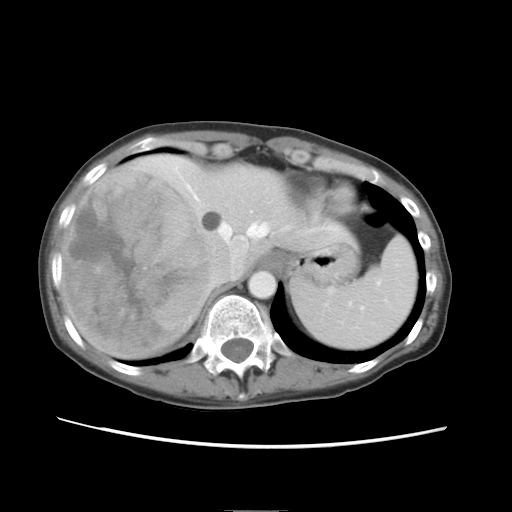
CT scan slice, Liver

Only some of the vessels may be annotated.
Liver tumor at 62,168,214,357.
Hepatic vessel at 248,224,266,235; 187,185,190,189; 219,224,245,278; 194,196,197,198.